CT image; Slice index 379; Abdomen 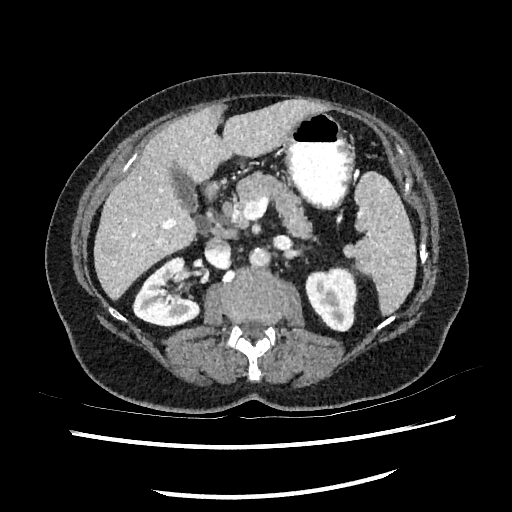
<segmentation>
  <liver_lesion>x1=102 y1=240 x2=117 y2=255</liver_lesion>
  <kidney>x1=134 y1=258 x2=198 y2=325, x1=306 y1=269 x2=355 y2=330</kidney>
  <liver>x1=93 y1=99 x2=321 y2=299</liver>
</segmentation>